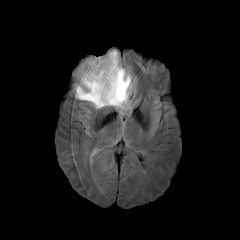
FLAIR MRI.
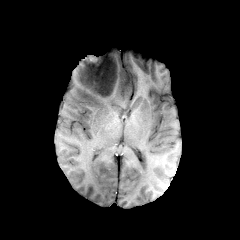
T1-weighted magnetic resonance.
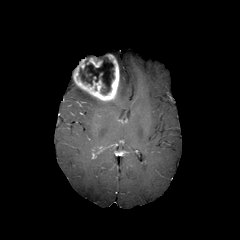
Post-contrast T1-weighted MR image.
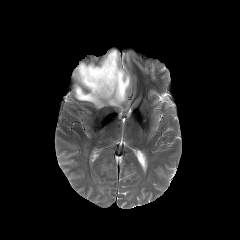
T2-weighted MR.
240x240; Head
Enhancing tumor at x1=73 y1=54 x2=119 y2=102, x1=87 y1=58 x2=102 y2=67.
Edema at x1=73 y1=49 x2=135 y2=117.
Non-enhancing tumor core at x1=79 y1=53 x2=114 y2=94.